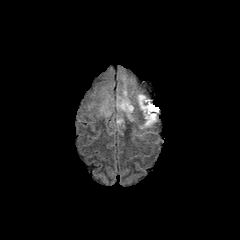
FLAIR MR image.
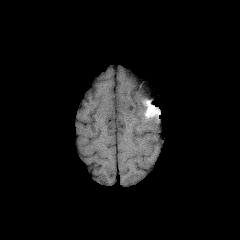
T1-weighted MR.
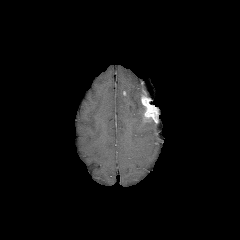
Post-contrast T1-weighted MR of the same slice.
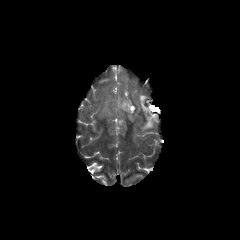
T2-weighted magnetic resonance.
Image size 240x240
Segmented structures:
- enhancing tumor: 140,94,158,121
- edema: 134,92,142,111; 100,88,135,125; 140,116,154,131